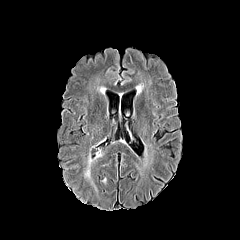
FLAIR MR.
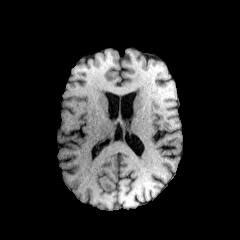
T1-weighted MR image.
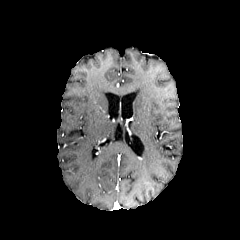
Post-contrast T1-weighted MR.
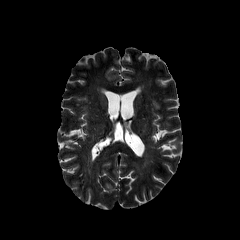
T2-weighted magnetic resonance of the same slice.
Brain.
edema:
  - 84,149,102,190